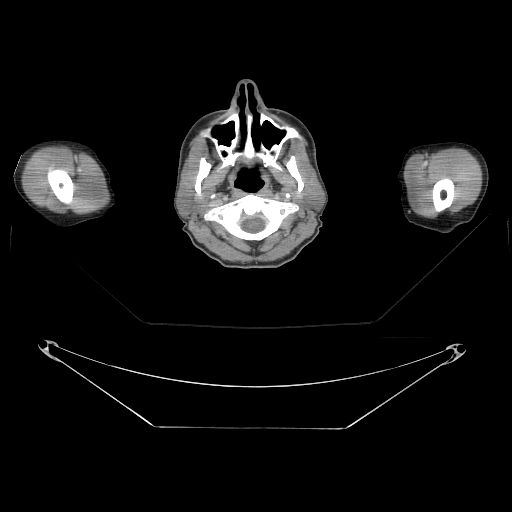

Computed tomography
Bone = left=209, top=195, right=297, bottom=239; left=216, top=113, right=238, bottom=167; left=433, top=178, right=453, bottom=211; left=245, top=116, right=253, bottom=157; left=48, top=168, right=73, bottom=203; left=261, top=128, right=300, bottom=167; left=260, top=114, right=275, bottom=125; left=195, top=158, right=210, bottom=193; left=286, top=156, right=303, bottom=191.